Brain; Slice index 100
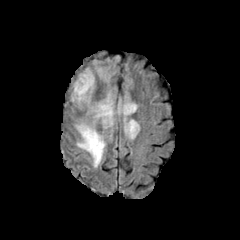
FLAIR MR.
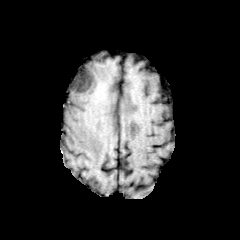
T1-weighted MR image of the same slice.
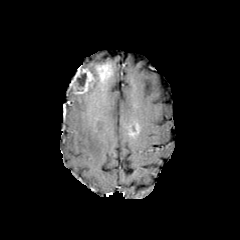
Same slice, post-contrast T1-weighted MR image.
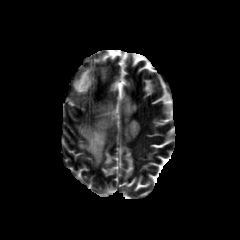
T2-weighted magnetic resonance.
The enhancing tumor is located at <box>76,69,93,93</box>. 4 edema regions are bounded by <box>74,80,94,102</box>, <box>124,118,135,137</box>, <box>95,101,136,123</box>, <box>76,123,105,167</box>. 2 non-enhancing tumor core regions are located at <box>71,73,86,91</box>, <box>128,122,139,136</box>.